Slice index 120
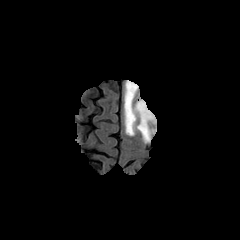
FLAIR MR image.
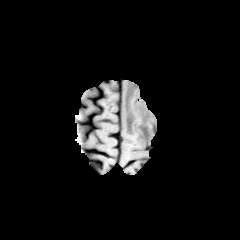
T1-weighted MR image.
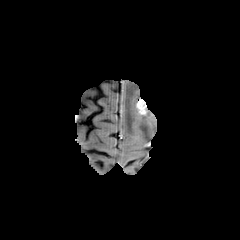
Post-contrast T1-weighted MR of the same slice.
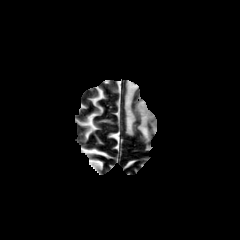
T2-weighted MRI.
Edema: bounding box <box>123,80,156,143</box>.
Enhancing tumor: bounding box <box>136,98,147,115</box>.